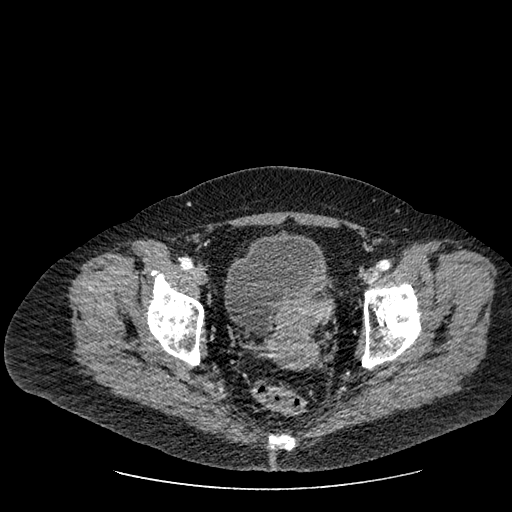 Pelvis, 512x512, CT
<segmentation>
  <urinary_bladder>bbox(226, 232, 324, 333)</urinary_bladder>
</segmentation>